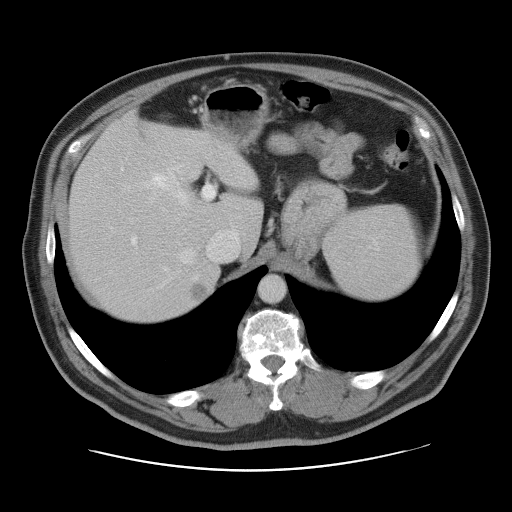

Abdomen; Image size 512x512; CT image

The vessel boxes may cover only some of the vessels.
hepatic vessel: {"x1": 192, "y1": 161, "x2": 220, "y2": 178}, {"x1": 180, "y1": 250, "x2": 192, "y2": 262}, {"x1": 121, "y1": 168, "x2": 122, "y2": 169}, {"x1": 180, "y1": 165, "x2": 182, "y2": 166}, {"x1": 189, "y1": 272, "x2": 199, "y2": 281}, {"x1": 132, "y1": 236, "x2": 136, "y2": 244}, {"x1": 123, "y1": 167, "x2": 187, "y2": 205}, {"x1": 163, "y1": 267, "x2": 166, "y2": 269}, {"x1": 207, "y1": 228, "x2": 238, "y2": 261}, {"x1": 201, "y1": 183, "x2": 215, "y2": 199} | liver tumor: {"x1": 187, "y1": 283, "x2": 211, "y2": 299}